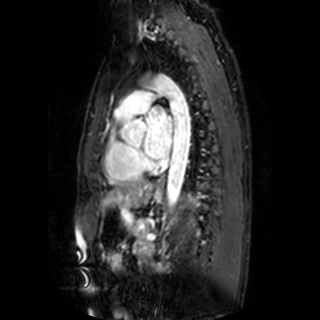 320x320 px | MRI | Cardiac
Left atrium = (142, 107, 172, 158).